FLAIR MR image.
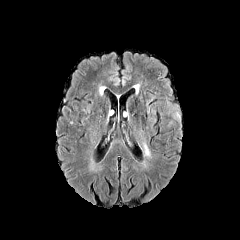
T1-weighted magnetic resonance.
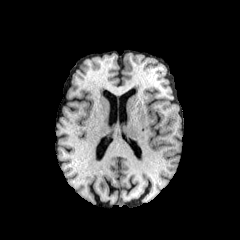
Post-contrast T1-weighted MR image.
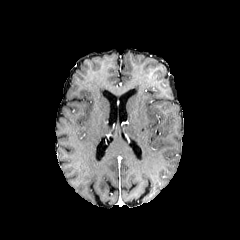
T2-weighted MR.
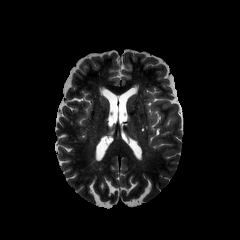
240x240. Brain.
edema: {"x1": 143, "y1": 143, "x2": 150, "y2": 156}